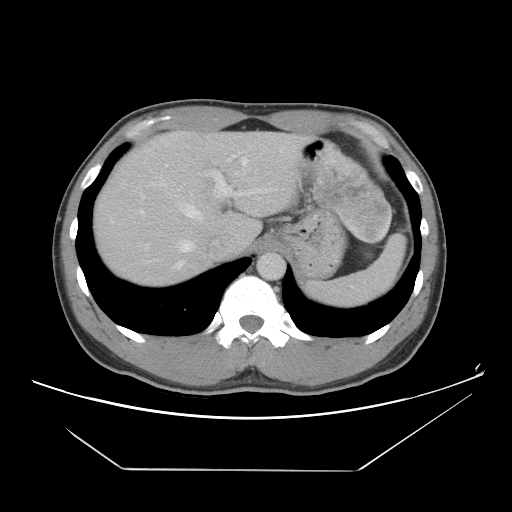

CT
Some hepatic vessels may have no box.
13 hepatic vessel regions appear at {"x1": 139, "y1": 210, "x2": 144, "y2": 215}, {"x1": 159, "y1": 183, "x2": 166, "y2": 185}, {"x1": 233, "y1": 155, "x2": 235, "y2": 156}, {"x1": 244, "y1": 171, "x2": 245, "y2": 172}, {"x1": 181, "y1": 240, "x2": 194, "y2": 251}, {"x1": 210, "y1": 171, "x2": 272, "y2": 196}, {"x1": 145, "y1": 244, "x2": 147, "y2": 248}, {"x1": 141, "y1": 194, "x2": 144, "y2": 198}, {"x1": 242, "y1": 157, "x2": 247, "y2": 165}, {"x1": 180, "y1": 205, "x2": 202, "y2": 221}, {"x1": 248, "y1": 168, "x2": 249, "y2": 169}, {"x1": 235, "y1": 172, "x2": 237, "y2": 174}, {"x1": 175, "y1": 261, "x2": 183, "y2": 268}. The liver tumor is at {"x1": 315, "y1": 163, "x2": 391, "y2": 240}.